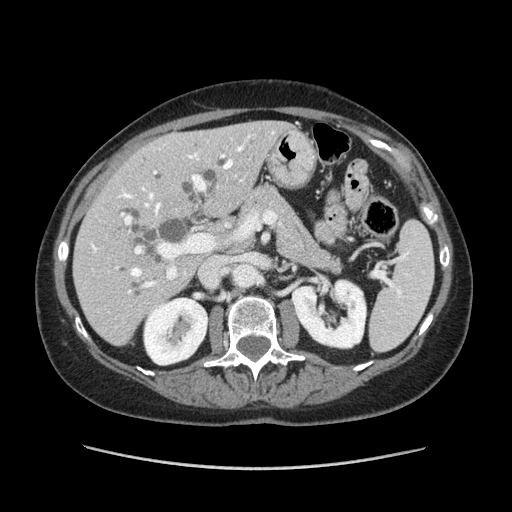 CT image
The pancreas appears at [237,181,344,276].